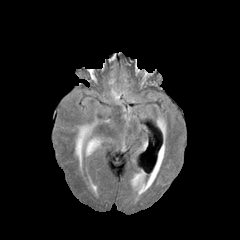
FLAIR magnetic resonance.
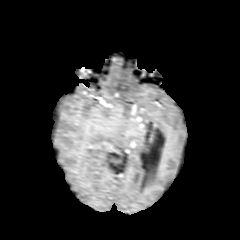
T1-weighted MRI.
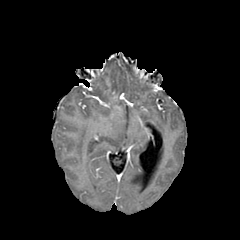
Same slice, post-contrast T1-weighted magnetic resonance.
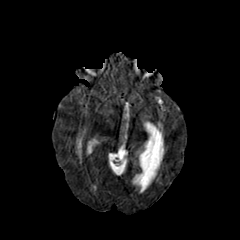
T2-weighted MR.
Head
Edema at (x1=87, y1=139, x2=99, y2=154), (x1=76, y1=128, x2=88, y2=162).